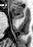
MRI slice
Anterior hippocampus: 10, 5, 24, 18.